Image size 512x512, CT image 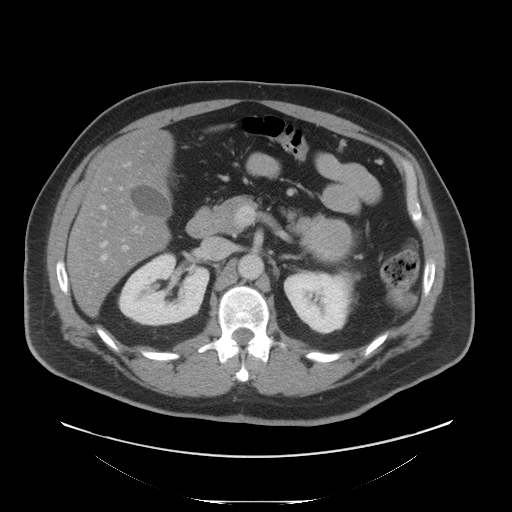
The pancreatic tumor is located at (left=309, top=219, right=351, bottom=260). 2 pancreas regions are bounded by (left=295, top=217, right=327, bottom=255), (left=213, top=196, right=250, bottom=232).